CT image, Liver
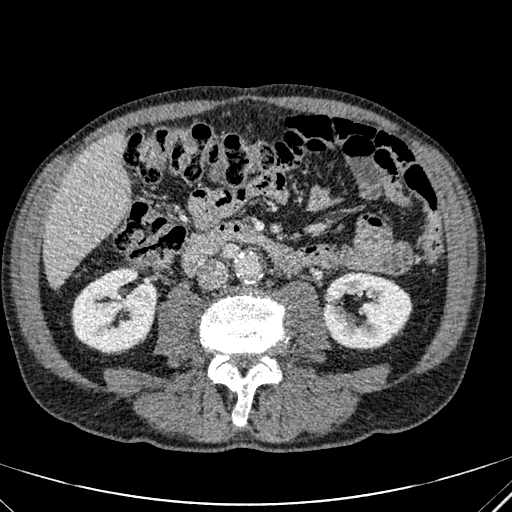
kidney:
  - (73, 269, 155, 351)
  - (324, 273, 410, 347)
liver:
  - (44, 135, 128, 287)